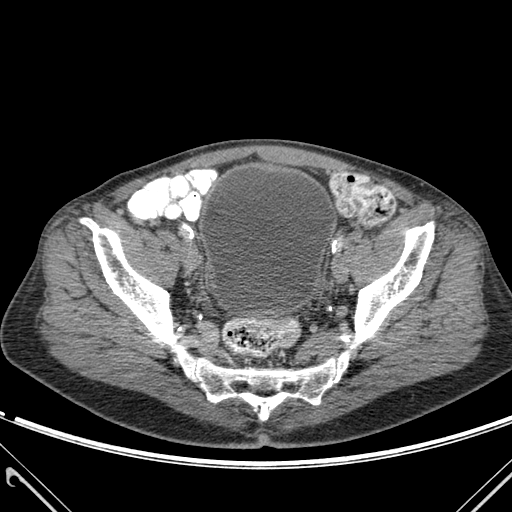

CT image. Image size 512x512.

urinary_bladder:
  - 203,168,334,311
bone:
  - 350,222,433,348
  - 80,218,349,420
  - 340,335,349,342